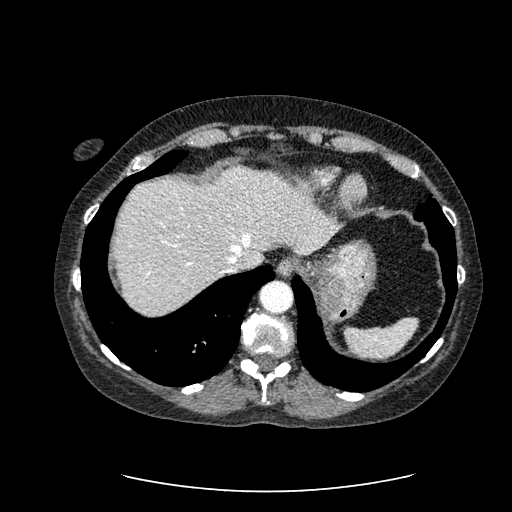 CT
liver:
  - box(115, 168, 341, 315)